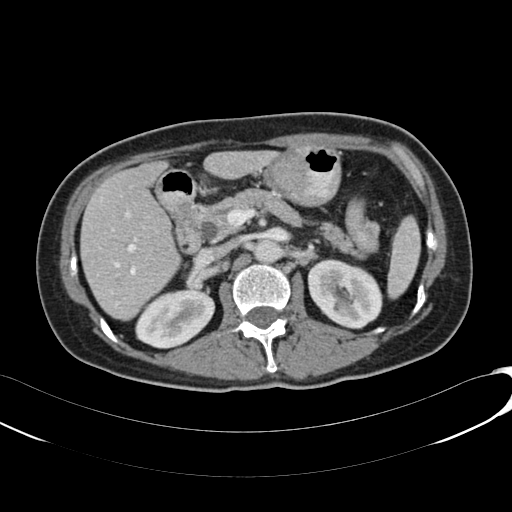

Computed tomography. Liver. 2 kidney regions are located at {"x1": 309, "y1": 261, "x2": 380, "y2": 327}, {"x1": 137, "y1": 290, "x2": 213, "y2": 347}. 2 liver regions are located at {"x1": 82, "y1": 162, "x2": 178, "y2": 318}, {"x1": 204, "y1": 151, "x2": 276, "y2": 178}.